Field of view 496 mm wide, 1.50 mm slice spacing; CT image; Abdomen
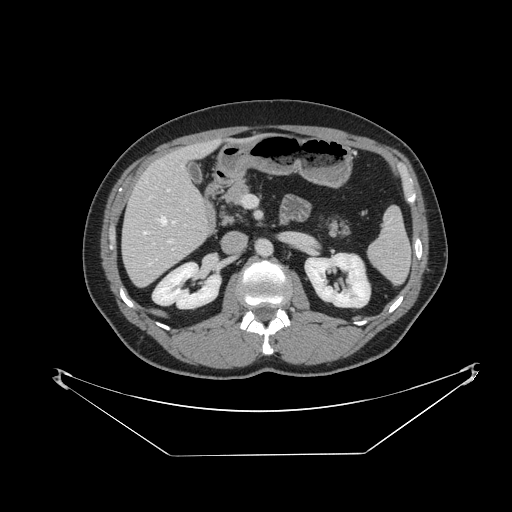

Spleen — 369 208 409 283.